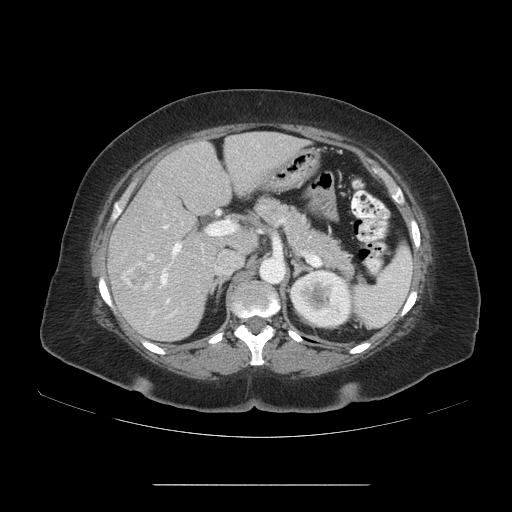

CT slice | Abdomen
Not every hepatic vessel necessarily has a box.
<segmentation>
  <hepatic_vessel>x1=147, y1=254, x2=152, y2=259; x1=163, y1=225, x2=168, y2=228; x1=161, y1=266, x2=169, y2=282; x1=217, y1=209, x2=220, y2=214; x1=166, y1=300, x2=168, y2=303; x1=214, y1=251, x2=242, y2=273; x1=171, y1=242, x2=181, y2=260; x1=206, y1=220, x2=237, y2=236</hepatic_vessel>
  <liver_tumor>x1=123, y1=260, x2=152, y2=292</liver_tumor>
</segmentation>